Brain. 240x240 px.
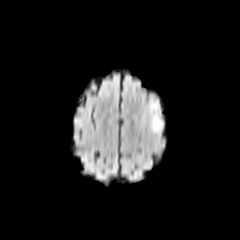
FLAIR magnetic resonance.
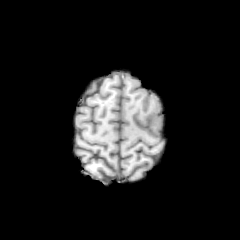
T1-weighted MR image of the same slice.
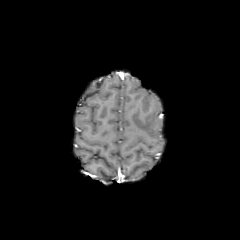
Same slice, post-contrast T1-weighted MRI.
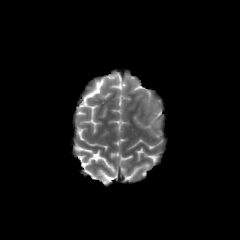
T2-weighted magnetic resonance.
Findings:
• edema: bbox=[148, 102, 164, 132]